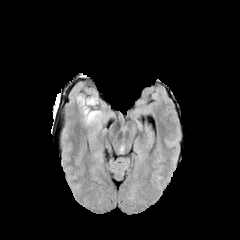
FLAIR MRI.
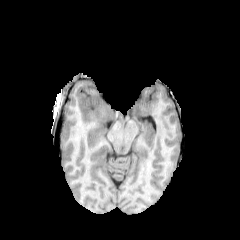
T1-weighted magnetic resonance of the same slice.
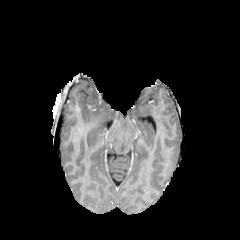
Post-contrast T1-weighted magnetic resonance.
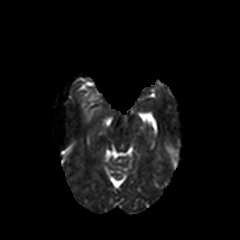
T2-weighted MR image.
240x240; Brain
- edema: (x1=77, y1=93, x2=107, y2=123)